CT; 512x512 px

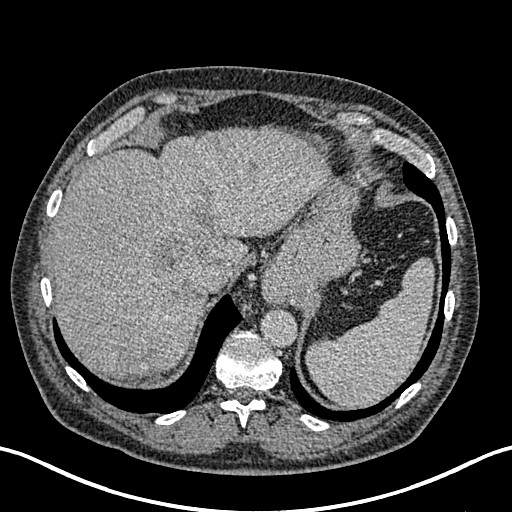 hepatic_lesion:
  - 166:279:203:305
  - 245:161:259:175
  - 147:232:214:280
  - 117:346:151:375
  - 188:204:213:230
liver:
  - 49:127:330:378